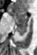
MRI slice. 37x55. Medial temporal lobe. {
  "anterior_hippocampus": [
    "8:8:28:22"
  ],
  "posterior_hippocampus": [
    "16:23:27:35"
  ]
}